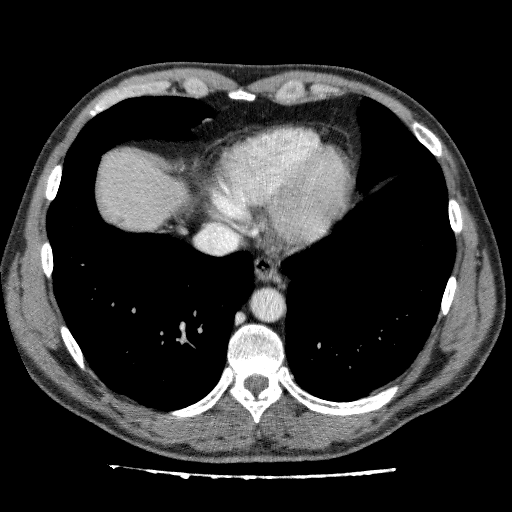

CT
Liver at region(96, 149, 189, 234).